Computed tomography, Slice 49 of 79 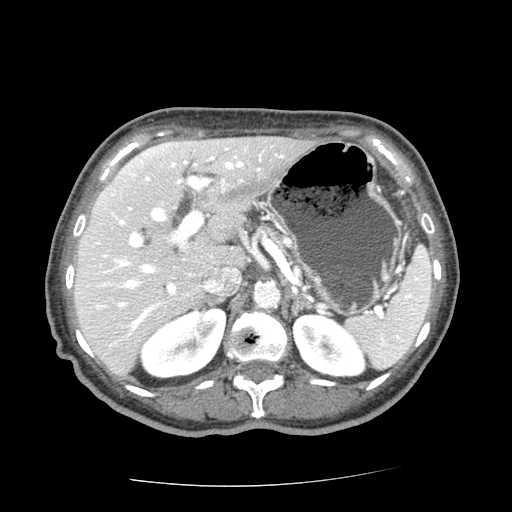 Pancreas: bounding box box=[266, 225, 282, 246].